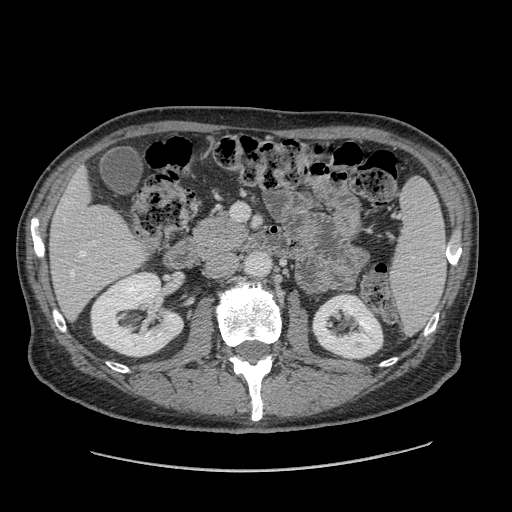 CT scan slice, Abdomen

{
  "pancreas": [
    {"x1": 197, "y1": 214, "x2": 246, "y2": 247}
  ]
}